Field of view 472 mm wide, 0.80 mm slice spacing | CT scan slice

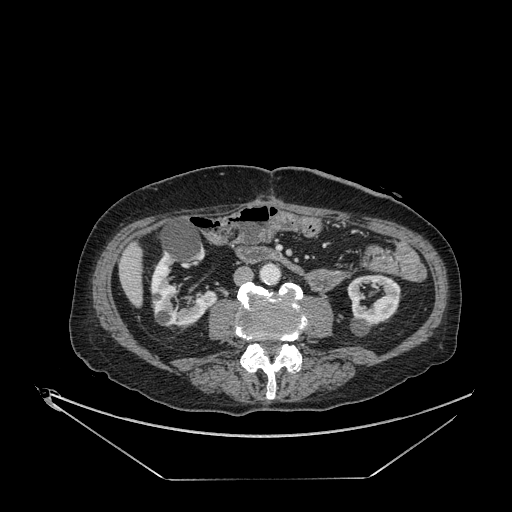 Liver at <box>119,242,141,306</box>.
Kidney at <box>196,249,204,259</box>, <box>348,275,400,325</box>, <box>151,252,216,324</box>.